FLAIR MRI.
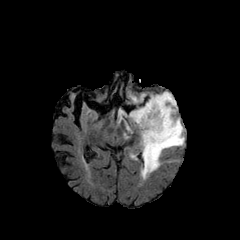
T1-weighted MR.
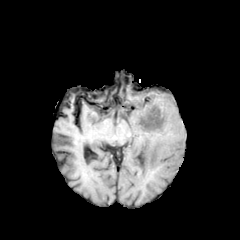
Post-contrast T1-weighted MRI.
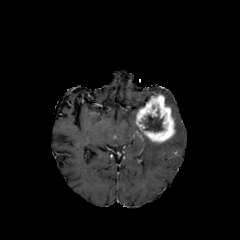
T2-weighted MR image.
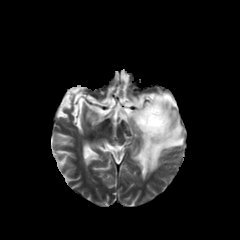
240x240 px
• non-enhancing tumor core: [143, 115, 162, 131]
• enhancing tumor: [135, 93, 175, 142]
• edema: [130, 151, 138, 160], [116, 93, 146, 133], [140, 91, 185, 179]